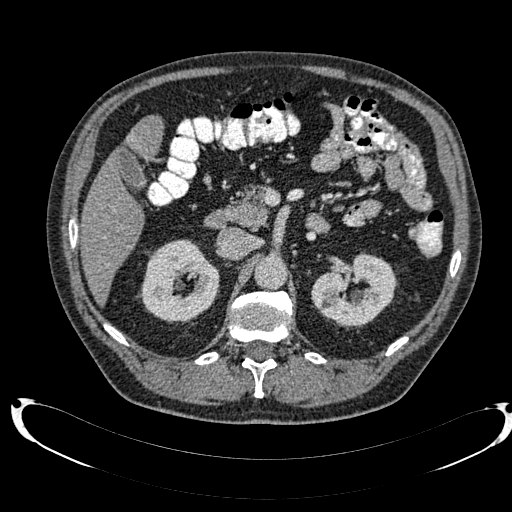
CT image

liver:
  - region(81, 151, 143, 305)
  - region(123, 116, 162, 159)
kidney:
  - region(311, 254, 396, 326)
  - region(141, 240, 219, 322)